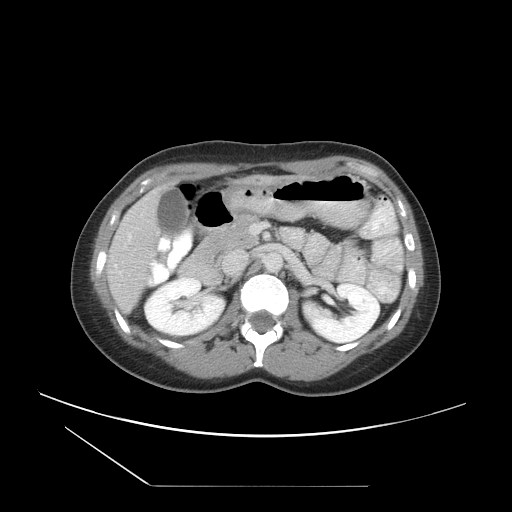
512x512. CT slice. Abdomen.
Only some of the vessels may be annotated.
{"hepatic_vessel": ["(129,234,130,239)", "(151,261,154,267)", "(125,246,126,248)"]}